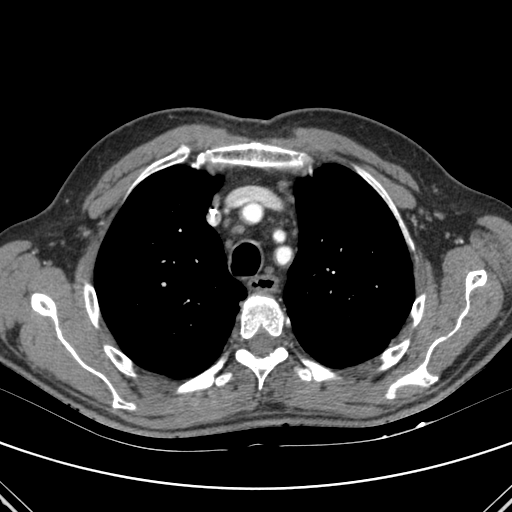
Thorax | Computed tomography
Segmented structures:
* bone: l=296, t=359, r=338, b=381; l=83, t=283, r=98, b=327; l=357, t=168, r=413, b=249; l=380, t=339, r=409, b=369; l=31, t=293, r=135, b=409; l=239, t=294, r=284, b=339; l=104, t=345, r=135, b=376; l=134, t=145, r=189, b=185; l=177, t=359, r=231, b=393; l=386, t=270, r=486, b=398; l=411, t=294, r=425, b=325; l=235, t=347, r=287, b=388; l=192, t=142, r=306, b=167
* lung: l=94, t=165, r=246, b=378; l=283, t=164, r=414, b=368